Field of view 240x240 mm, Slice 80/155
FLAIR MRI.
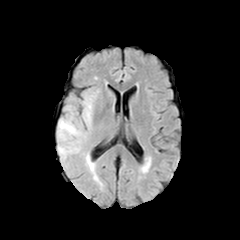
T1-weighted MR.
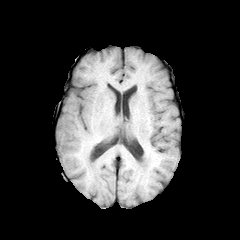
Post-contrast T1-weighted magnetic resonance.
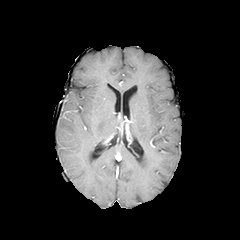
T2-weighted MR image.
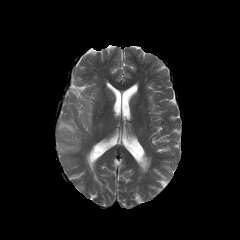
2 edema regions are bounded by {"x1": 57, "y1": 105, "x2": 86, "y2": 158}, {"x1": 82, "y1": 93, "x2": 95, "y2": 130}.